FLAIR MRI.
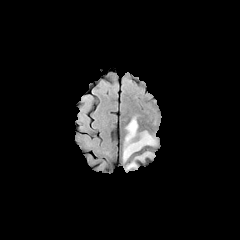
T1-weighted MR image.
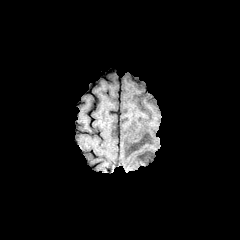
Post-contrast T1-weighted magnetic resonance.
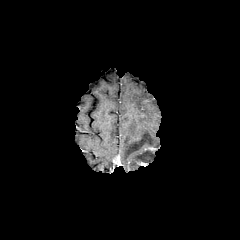
T2-weighted MR image.
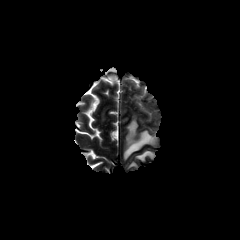
Head
{
  "edema": [
    "region(136, 151, 155, 160)",
    "region(123, 119, 155, 159)"
  ]
}